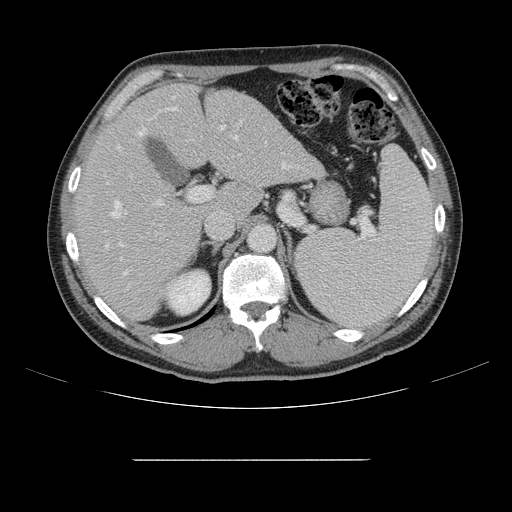

CT, Abdomen, Image size 512x512
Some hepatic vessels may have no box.
The largest 15 hepatic vessel regions (of 18) appear at bbox(148, 114, 156, 120); bbox(154, 200, 160, 205); bbox(165, 107, 176, 110); bbox(282, 162, 287, 168); bbox(111, 201, 120, 216); bbox(106, 244, 108, 248); bbox(158, 109, 163, 112); bbox(117, 145, 121, 149); bbox(221, 126, 225, 129); bbox(236, 120, 242, 125); bbox(120, 258, 122, 260); bbox(189, 186, 212, 202); bbox(235, 136, 237, 139); bbox(123, 272, 126, 275); bbox(118, 242, 122, 245).